CT slice | Slice 521/685 | Field of view 700 mm wide, 2.50 mm slice spacing 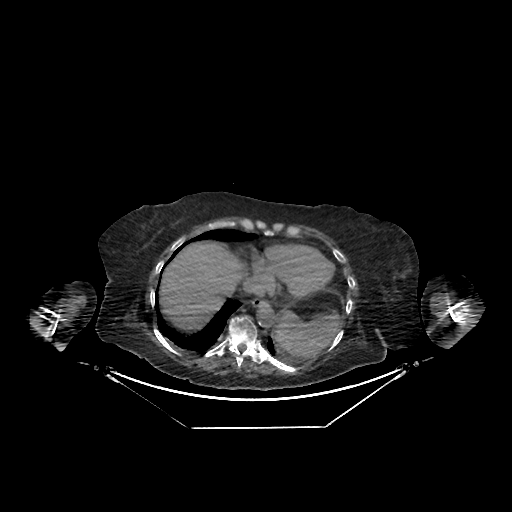

{
  "liver": [
    "159 240 249 332"
  ]
}